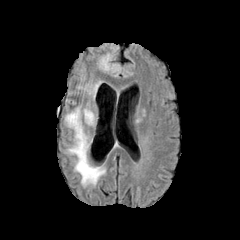
FLAIR MR.
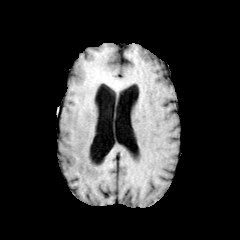
T1-weighted MR image.
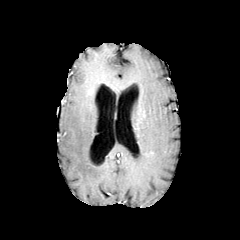
Post-contrast T1-weighted magnetic resonance.
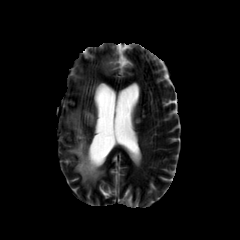
T2-weighted MR image.
Head | 240x240 px
Findings:
• edema: box(65, 107, 105, 186); box(83, 83, 99, 97); box(101, 55, 111, 70)